FLAIR MR.
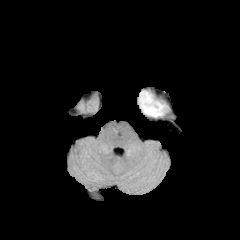
T1-weighted MR.
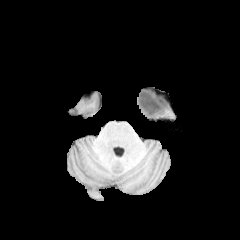
Post-contrast T1-weighted magnetic resonance.
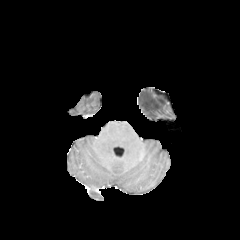
T2-weighted MR.
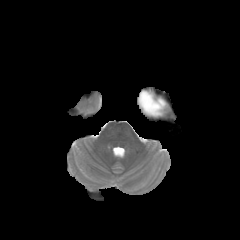
Brain
Annotated regions:
- edema: {"x1": 140, "y1": 105, "x2": 168, "y2": 117}
- non-enhancing tumor core: {"x1": 140, "y1": 92, "x2": 165, "y2": 113}